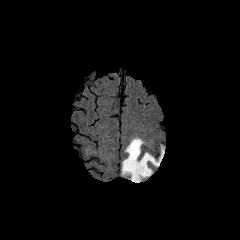
FLAIR MRI.
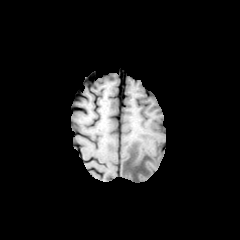
Same slice, T1-weighted magnetic resonance.
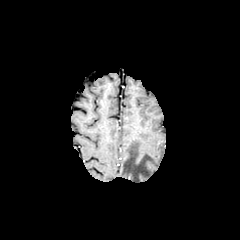
Post-contrast T1-weighted MRI.
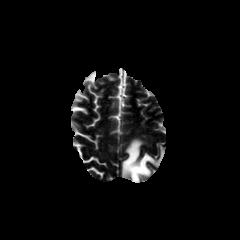
T2-weighted MR.
Brain | Image size 240x240
edema:
  - (left=121, top=137, right=164, bottom=182)